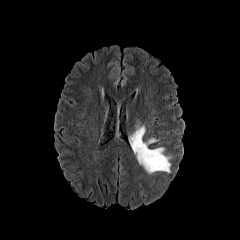
FLAIR MR.
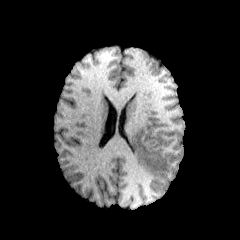
T1-weighted MR image.
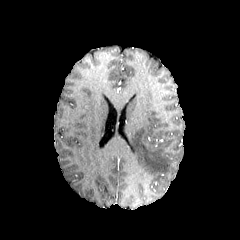
Post-contrast T1-weighted MR image.
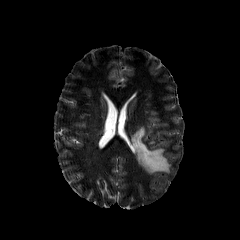
Same slice, T2-weighted MR.
- edema: [129, 126, 170, 173]